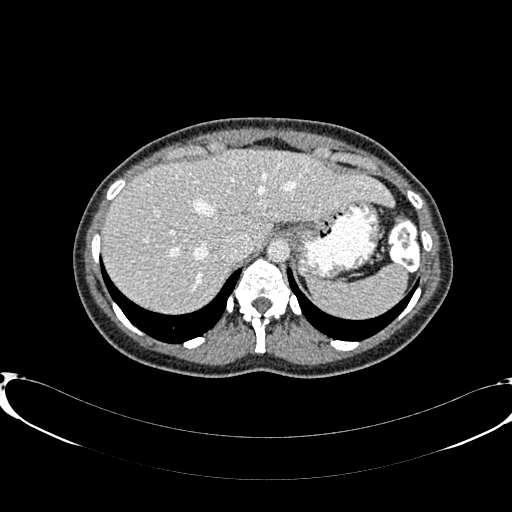 CT scan slice
liver:
  - 103, 150, 394, 313